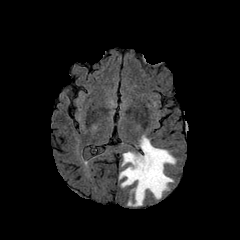
FLAIR MRI.
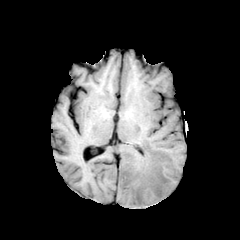
Same slice, T1-weighted magnetic resonance.
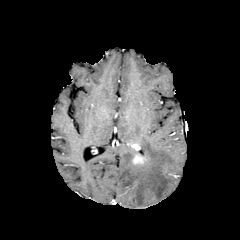
Same slice, post-contrast T1-weighted MRI.
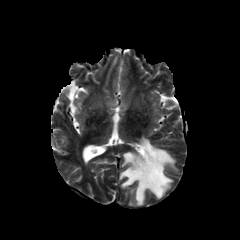
T2-weighted MRI.
Brain.
• edema: box=[119, 135, 176, 206]
• enhancing tumor: box=[131, 152, 150, 165]